FLAIR MR.
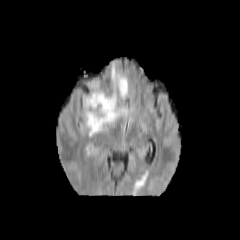
T1-weighted MR.
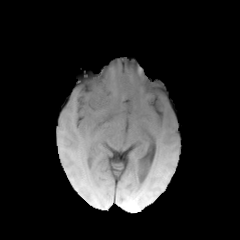
Post-contrast T1-weighted MR image.
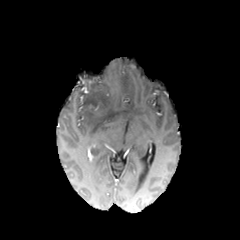
T2-weighted MRI.
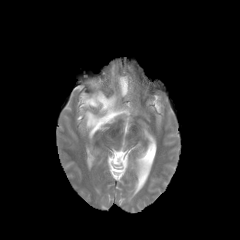
Brain
edema:
  - rect(81, 67, 133, 138)
non-enhancing_tumor_core:
  - rect(78, 74, 115, 111)